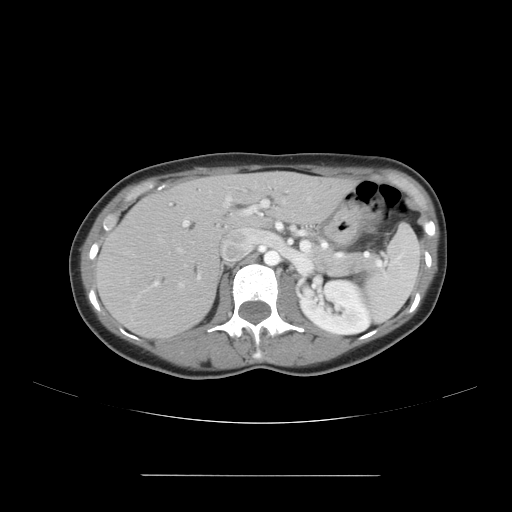
CT scan slice
Pancreas at {"x1": 309, "y1": 246, "x2": 378, "y2": 277}.